CT image

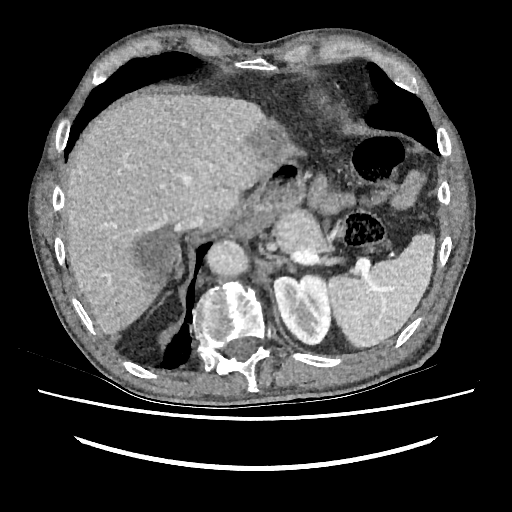 Focal liver lesion: 124,224,175,291; 246,121,286,160.
Kidney: 274,276,330,344.
Liver: 66,93,305,333.